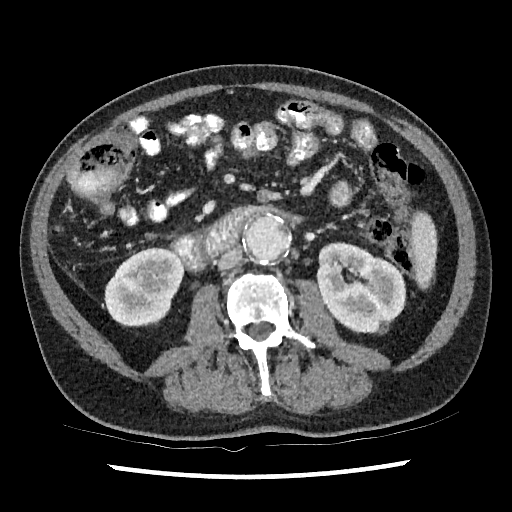
CT slice
kidney: [317,243,405,332], [105,248,183,325]